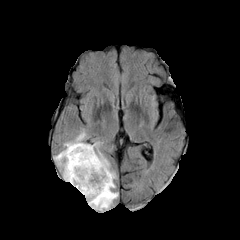
FLAIR MR image.
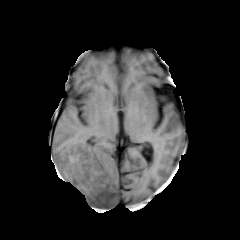
T1-weighted magnetic resonance.
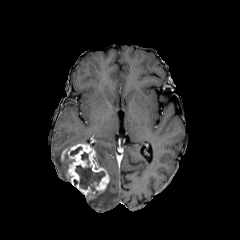
Post-contrast T1-weighted MR image.
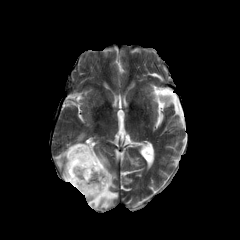
T2-weighted MR image of the same slice.
Brain
{
  "edema": [
    "x1=88, y1=141, x2=117, y2=210",
    "x1=54, y1=132, x2=90, y2=181"
  ],
  "non-enhancing_tumor_core": [
    "x1=75, y1=166, x2=104, y2=189"
  ],
  "enhancing_tumor": [
    "x1=61, y1=142, x2=109, y2=199"
  ]
}